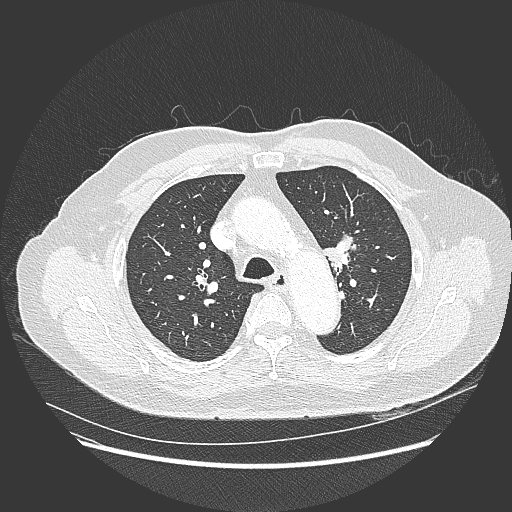 Lung, CT, 512x512 px

- lung tumor: [323,234,356,276]